Slice index 73
FLAIR MRI.
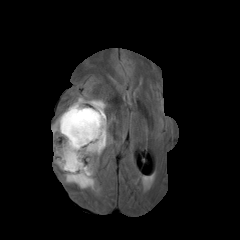
T1-weighted MR.
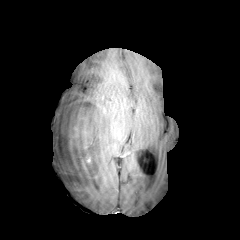
Post-contrast T1-weighted magnetic resonance.
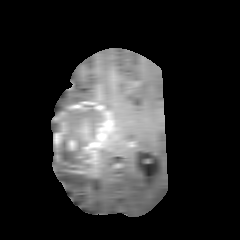
T2-weighted magnetic resonance.
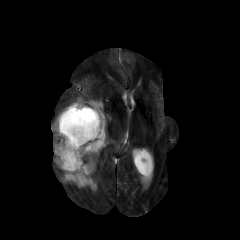
Findings:
• edema: region(51, 95, 105, 139); region(94, 136, 112, 156); region(61, 158, 97, 190)
• enhancing tumor: region(54, 120, 69, 147); region(67, 101, 111, 163)
• non-enhancing tumor core: region(53, 109, 95, 174)